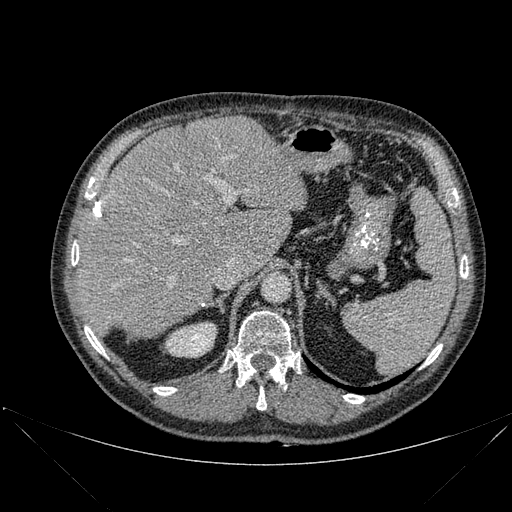
CT image | Abdomen
bone:
  - bbox=[256, 386, 266, 410]
  - bbox=[85, 177, 95, 197]
  - bbox=[71, 245, 78, 265]
  - bbox=[223, 311, 299, 386]
  - bbox=[450, 190, 458, 206]
  - bbox=[343, 394, 364, 403]
  - bbox=[153, 387, 176, 395]
  - bbox=[84, 326, 106, 356]
  - bbox=[423, 344, 442, 366]
  - bbox=[460, 263, 468, 278]
lung:
  - bbox=[305, 357, 337, 384]
  - bbox=[345, 372, 407, 393]
kidney:
  - bbox=[166, 323, 216, 357]
liver:
  - bbox=[77, 116, 306, 339]